36x48, MRI, Field of view 36 mm wide, 1.00 mm slice spacing, Hippocampus
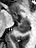
Annotated regions:
* anterior hippocampus: 20 17 28 21, 13 15 15 19
* posterior hippocampus: 16 22 29 32